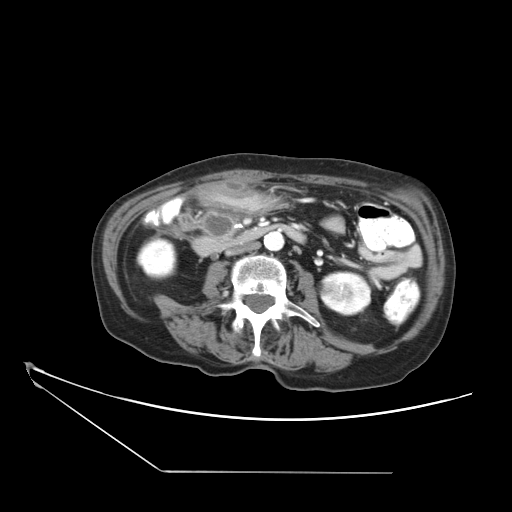

CT image; 512x512 px

Pancreatic tumor = [x1=206, y1=214, x2=230, y2=235].
Pancreas = [x1=196, y1=210, x2=238, y2=242].